Field of view 345 mm wide, 2.50 mm slice spacing | Computed tomography
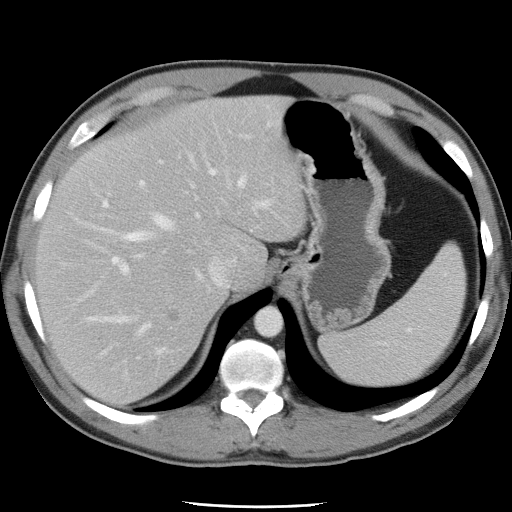

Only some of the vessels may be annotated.
Annotated regions:
* hepatic vessel (most prominent 15 of 19): 85:315:131:322, 111:256:129:274, 238:176:245:187, 253:201:266:208, 209:257:234:288, 151:213:174:229, 140:181:142:184, 120:231:154:241, 137:323:150:334, 136:255:141:256, 210:170:214:173, 197:273:201:278, 195:212:199:217, 100:228:113:232, 102:201:108:207
* liver tumor: 168:307:181:322